Brain; Image width 240 mm
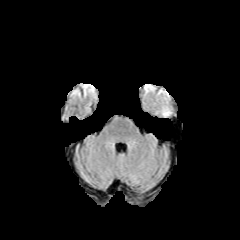
FLAIR MR.
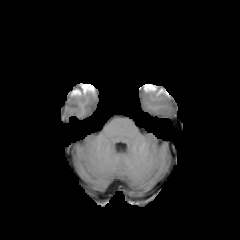
T1-weighted MR image.
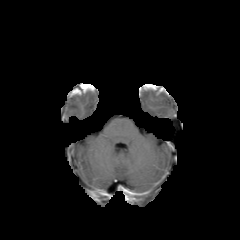
Post-contrast T1-weighted MR image of the same slice.
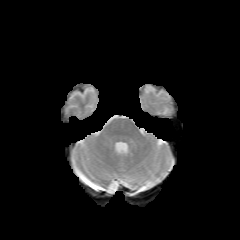
Same slice, T2-weighted MR image.
The edema is located at (157, 90, 171, 115).